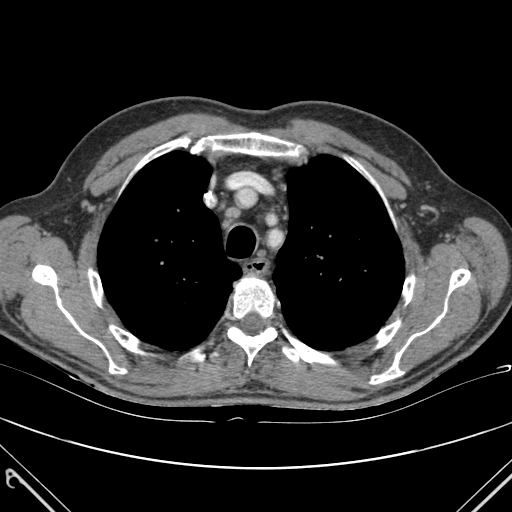 CT image | Thorax

Lung = (97,151,241,350), (273,155,404,350).
Bone = (228,327,276,365), (88,269,102,306), (283,333,334,363), (234,277,273,317), (448,269,469,294), (403,276,414,304), (191,133,301,155), (32,265,126,373), (192,350,203,360), (349,158,376,186), (377,320,400,347), (109,325,142,353), (134,137,194,170), (370,301,446,383).